FLAIR MR.
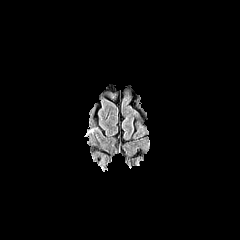
T1-weighted MR image.
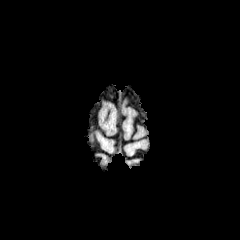
Post-contrast T1-weighted MR.
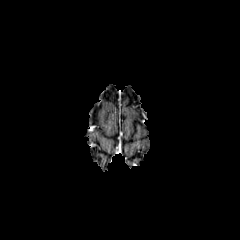
T2-weighted MR image.
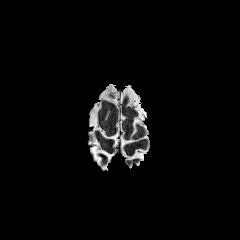
Brain
<segmentation>
  <edema>x1=84 y1=128 x2=94 y2=136</edema>
</segmentation>